Slice index 27, Computed tomography 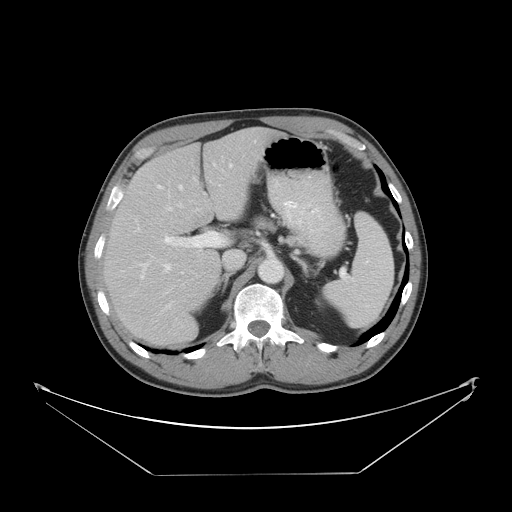
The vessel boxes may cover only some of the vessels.
<segmentation>
  <hepatic_vessel>left=157, top=185, right=162, bottom=188; left=164, top=264, right=170, bottom=272; left=177, top=203, right=182, bottom=207; left=162, top=301, right=172, bottom=311; left=178, top=185, right=182, bottom=189; left=164, top=231, right=226, bottom=247; left=137, top=229, right=140, bottom=232; left=140, top=263, right=147, bottom=278; left=150, top=255, right=153, bottom=258; left=229, top=163, right=232, bottom=167; left=181, top=271, right=183, bottom=273; left=167, top=207, right=171, bottom=209; left=213, top=163, right=215, bottom=165</hepatic_vessel>
</segmentation>